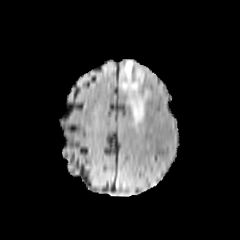
FLAIR MR image.
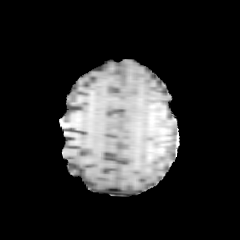
T1-weighted magnetic resonance.
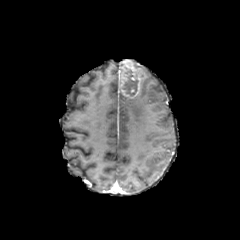
Post-contrast T1-weighted MR.
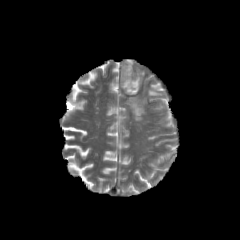
T2-weighted MRI.
Head.
Edema = bbox=[127, 87, 147, 126].
Enhancing tumor = bbox=[120, 59, 141, 98].
Non-enhancing tumor core = bbox=[120, 74, 138, 96].